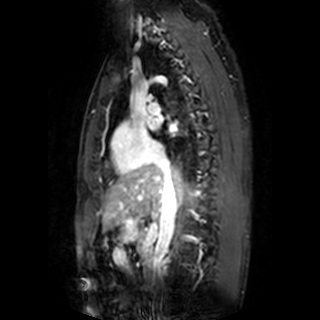

Magnetic resonance | Heart
left_atrium:
  - <bbox>146, 116, 159, 130</bbox>
  - <bbox>169, 123, 176, 132</bbox>